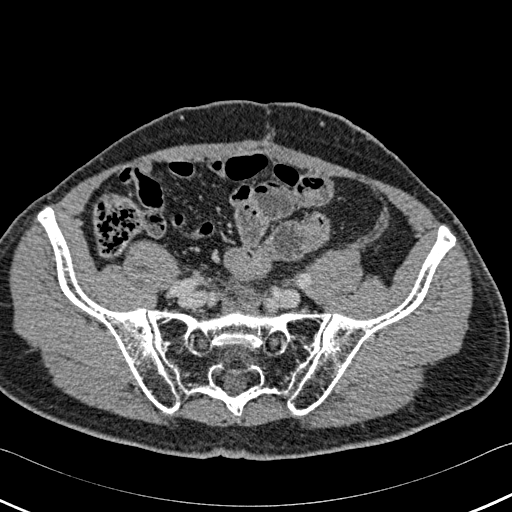

Computed tomography

The bone appears at 38 207 455 415.